Slice index 85 | Computed tomography
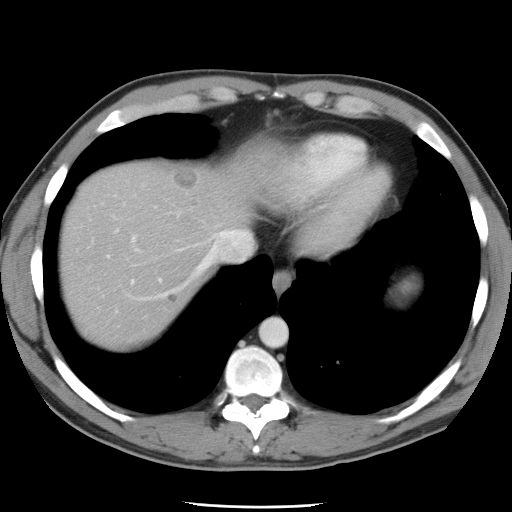

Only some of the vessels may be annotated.
<segmentation>
  <hepatic_vessel>box=[159, 278, 160, 280]; box=[178, 282, 187, 288]; box=[177, 210, 181, 215]; box=[132, 236, 135, 241]; box=[192, 229, 251, 277]; box=[132, 280, 133, 282]</hepatic_vessel>
</segmentation>